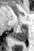 Hippocampus | Magnetic resonance
posterior_hippocampus:
  - 11:25:27:41